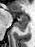

Magnetic resonance, Image size 35x47
The posterior hippocampus is located at bbox=[13, 19, 28, 31]. 2 anterior hippocampus regions appear at bbox=[12, 13, 14, 18]; bbox=[16, 12, 28, 19].